Slice 61/151, CT, Abdomen

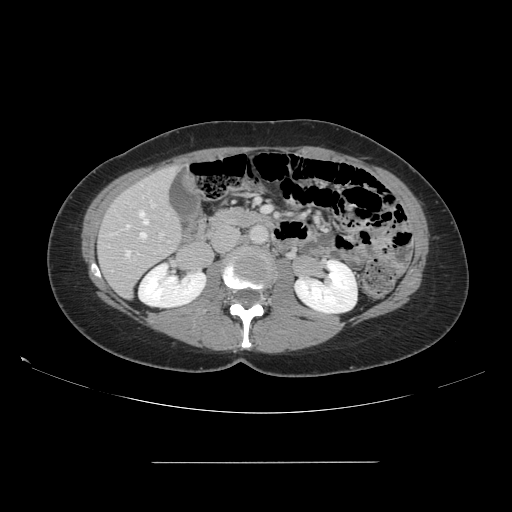 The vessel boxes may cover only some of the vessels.
7 hepatic vessel regions are located at left=159, top=233, right=162, bottom=236; left=126, top=225, right=129, bottom=228; left=150, top=201, right=154, bottom=206; left=140, top=232, right=146, bottom=240; left=139, top=210, right=148, bottom=224; left=108, top=232, right=117, bottom=235; left=125, top=250, right=130, bottom=258.